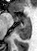

Magnetic resonance. Medial temporal lobe. anterior_hippocampus:
  - <box>12,12,14,15</box>
  - <box>13,16,29,21</box>
posterior_hippocampus:
  - <box>16,22,30,39</box>